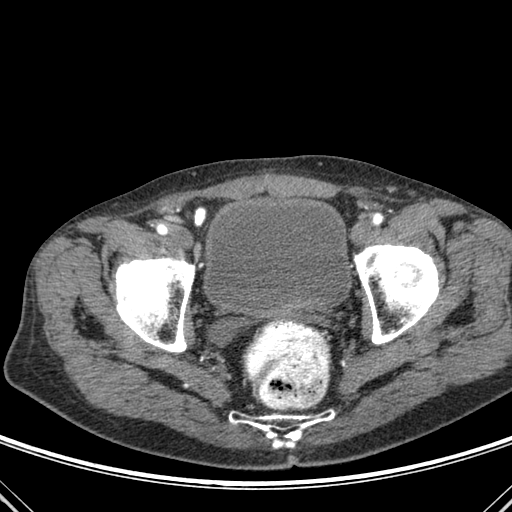
CT image | Lower abdomen

Bone — [229,411,334,447], [354,243,439,344], [115,257,194,352].
Urinary bladder — [204,200,349,313].